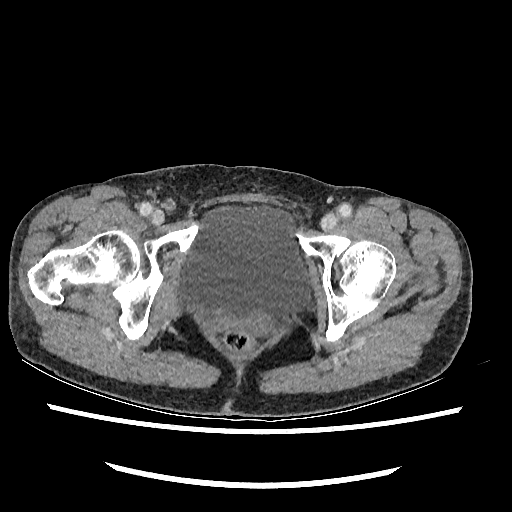 CT scan slice
urinary_bladder:
  - [176, 205, 312, 330]